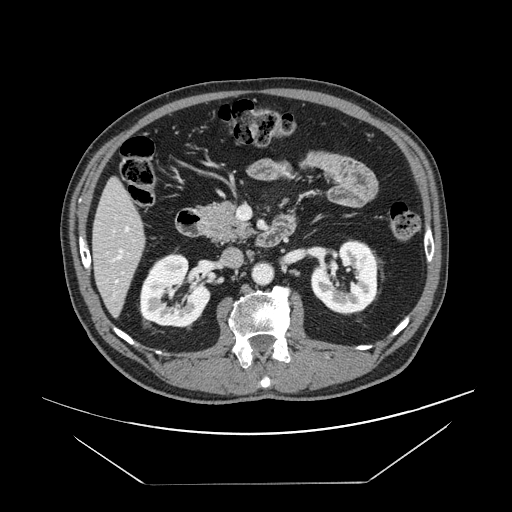

Abdomen, CT

<segmentation>
  <pancreas>[x1=198, y1=201, x2=255, y2=244]</pancreas>
</segmentation>